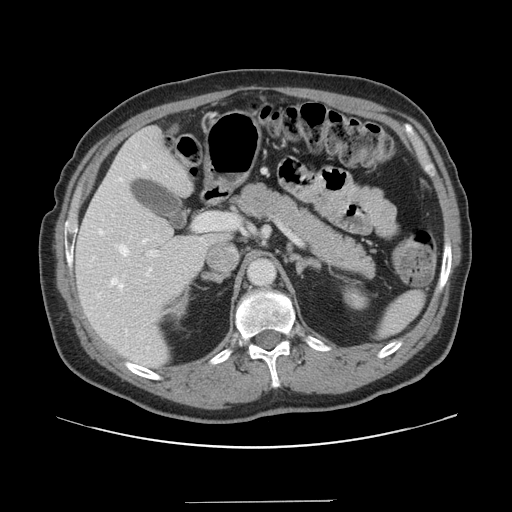

Liver, CT scan slice

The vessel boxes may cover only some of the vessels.
{
  "hepatic_vessel": [
    "box=[125, 329, 127, 334]",
    "box=[142, 164, 146, 169]",
    "box=[118, 245, 128, 256]",
    "box=[111, 278, 122, 288]",
    "box=[99, 229, 103, 233]",
    "box=[195, 213, 236, 230]",
    "box=[119, 178, 122, 180]",
    "box=[147, 250, 157, 256]"
  ]
}